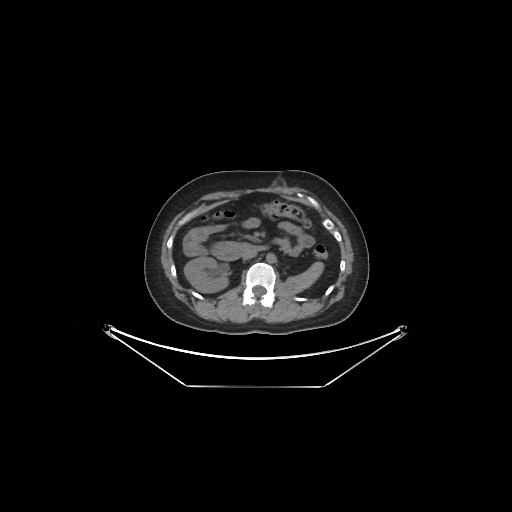
512x512 px. CT slice. Abdomen.
• kidney: 185 257 227 292